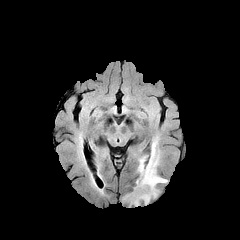
FLAIR magnetic resonance.
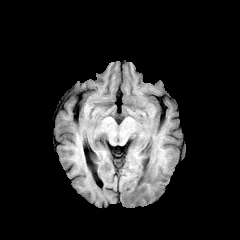
T1-weighted MR image.
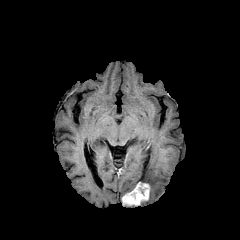
Post-contrast T1-weighted magnetic resonance.
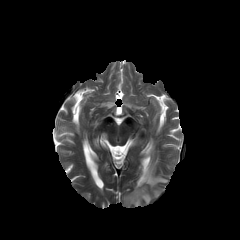
T2-weighted MR image of the same slice.
Head. 240x240 px.
Annotated regions:
* edema: left=136, top=139, right=167, bottom=204
* enhancing tumor: left=122, top=181, right=149, bottom=205